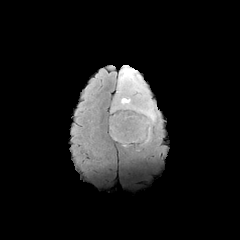
FLAIR MR image.
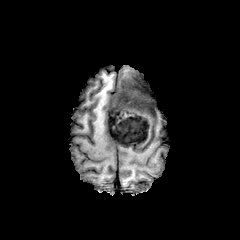
T1-weighted MR image of the same slice.
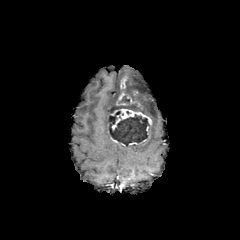
Same slice, post-contrast T1-weighted MR.
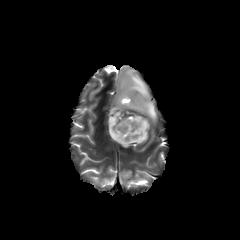
T2-weighted MR.
240x240
2 non-enhancing tumor core regions appear at bbox(111, 79, 151, 116); bbox(109, 111, 149, 147). 2 enhancing tumor regions appear at bbox(110, 109, 152, 129); bbox(120, 79, 126, 88). The edema lies within bbox(116, 65, 156, 124).